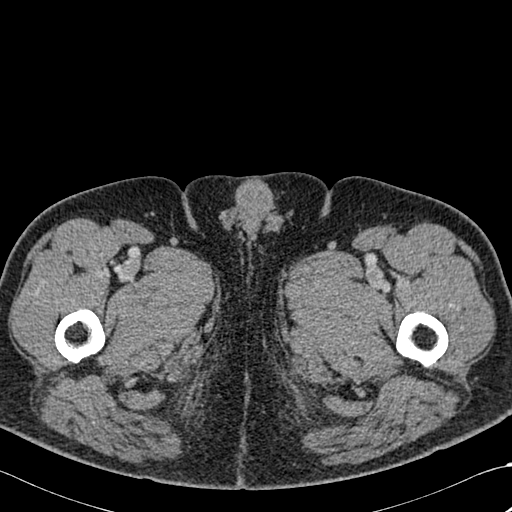 CT image
2 bone regions are bounded by l=396, t=312, r=448, b=366; l=55, t=309, r=104, b=362.